Slice 130/155. Head.
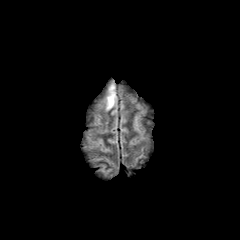
FLAIR magnetic resonance.
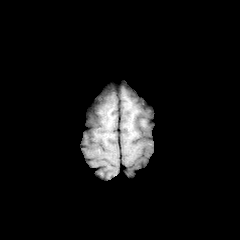
Same slice, T1-weighted MR image.
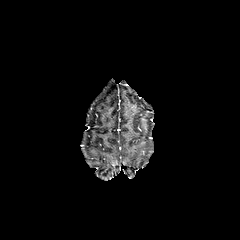
Post-contrast T1-weighted MRI.
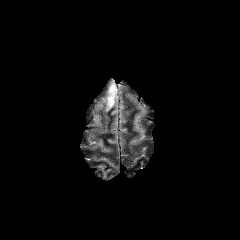
T2-weighted MR image of the same slice.
Annotated regions:
* edema: rect(105, 82, 117, 109)